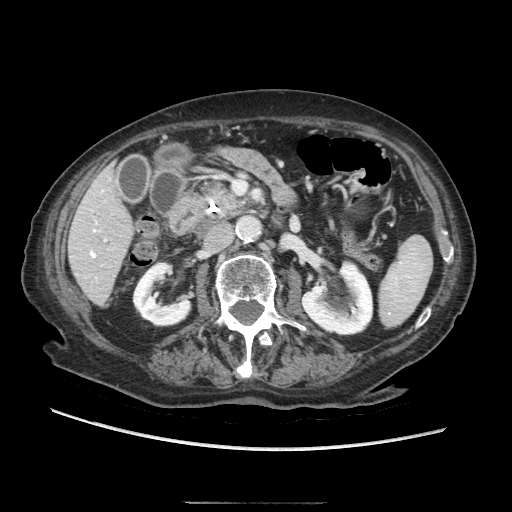

Abdomen. CT image. pancreas:
  - <bbox>201, 179, 248, 217</bbox>